Head. Image size 240x240.
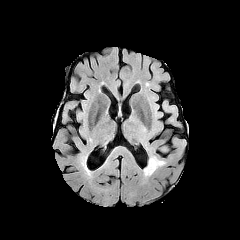
FLAIR MR image.
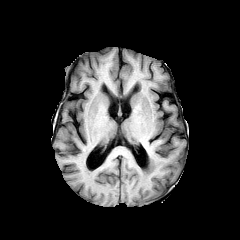
Same slice, T1-weighted MR image.
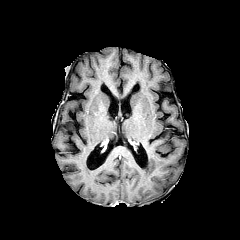
Same slice, post-contrast T1-weighted MR.
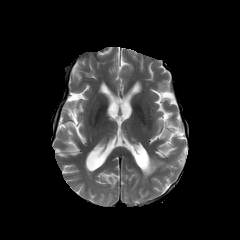
Same slice, T2-weighted MR.
The edema is at (left=144, top=156, right=165, bottom=176).